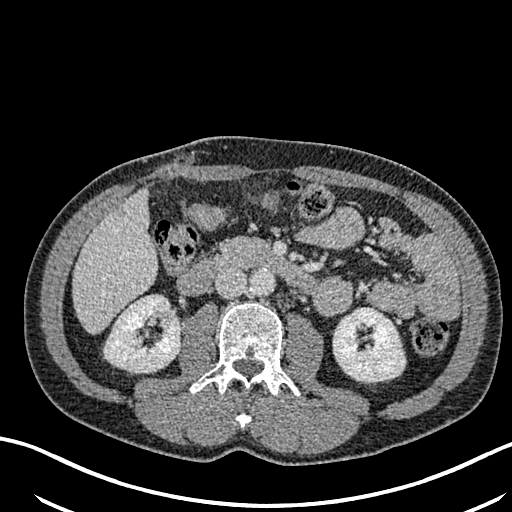
CT slice
The liver is at {"x1": 72, "y1": 190, "x2": 155, "y2": 331}. The hepatic lesion is at {"x1": 116, "y1": 207, "x2": 126, "y2": 217}. 2 kidney regions are bounded by {"x1": 105, "y1": 295, "x2": 179, "y2": 372}, {"x1": 333, "y1": 308, "x2": 405, "y2": 381}.